CT slice 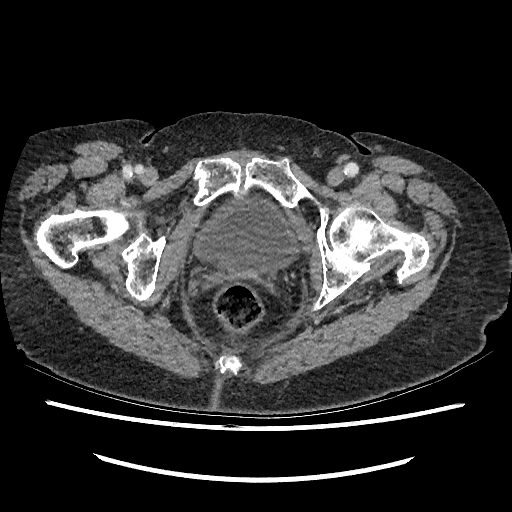 {"urinary_bladder": ["189 192 302 284"]}